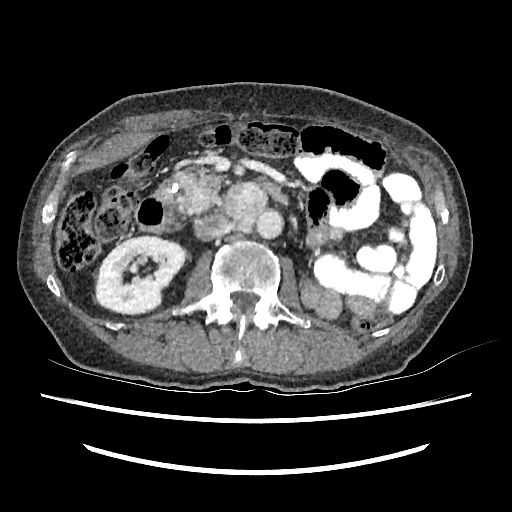 CT image

{"kidney": ["[96,236,184,313]"]}